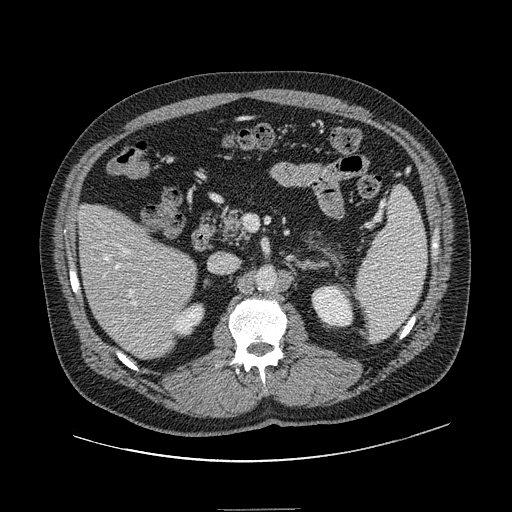
CT scan slice
2 pancreas regions appear at <box>308,239,340,262</box>, <box>221,212,246,239</box>.